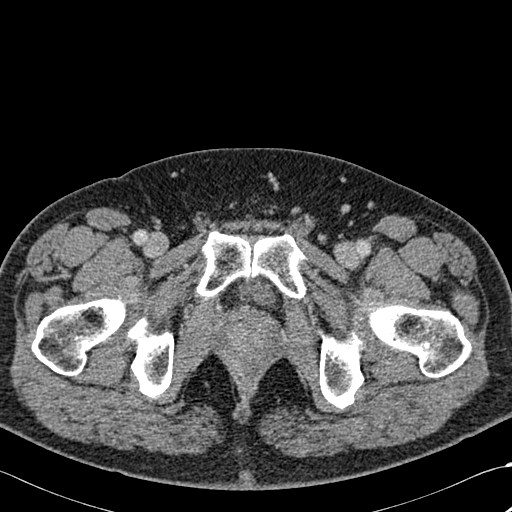 CT image.
5 bone regions are bounded by bbox(197, 232, 305, 298); bbox(369, 304, 471, 377); bbox(320, 333, 363, 408); bbox(128, 318, 173, 397); bbox(32, 298, 125, 375).